Slice 459 of 630. Abdomen. CT slice.
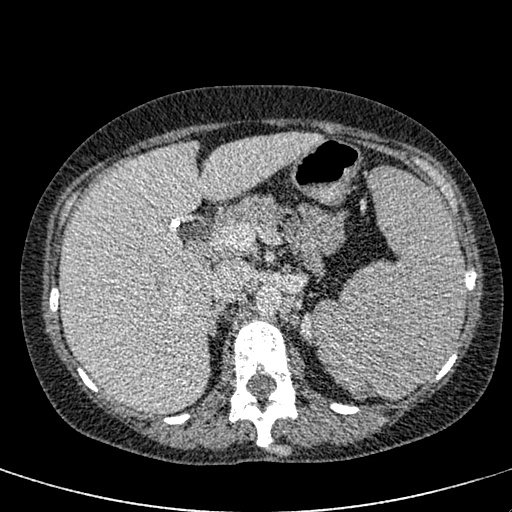

{
  "liver": [
    "59,133,323,413"
  ],
  "kidney": [
    "301,314,313,341"
  ]
}